CT slice | Slice 96/131 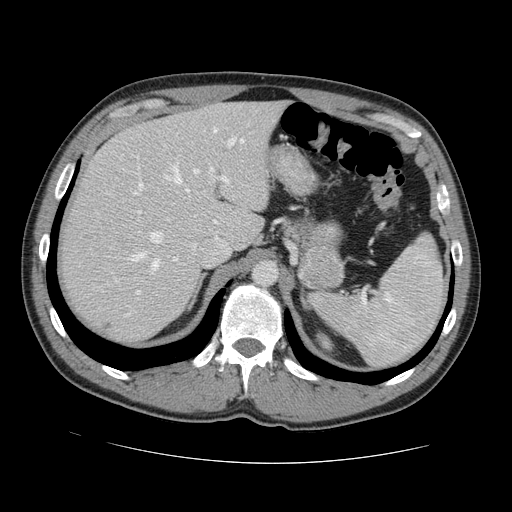 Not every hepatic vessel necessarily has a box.
Largest 15 of 28 hepatic vessel regions at <bbox>193, 169, 198, 173</bbox>, <bbox>131, 252, 145, 261</bbox>, <bbox>149, 259, 160, 273</bbox>, <bbox>165, 163, 181, 183</bbox>, <bbox>213, 127, 216, 132</bbox>, <bbox>134, 182, 144, 194</bbox>, <bbox>133, 166, 138, 174</bbox>, <bbox>227, 135, 243, 145</bbox>, <bbox>115, 278, 120, 281</bbox>, <bbox>208, 181, 211, 184</bbox>, <bbox>133, 155, 138, 158</bbox>, <bbox>151, 232, 161, 242</bbox>, <bbox>219, 175, 227, 182</bbox>, <bbox>172, 257, 177, 260</bbox>, <bbox>209, 167, 213, 173</bbox>.